CT scan slice | Field of view 373 mm wide, 0.80 mm slice spacing | 512x512 | Slice 297 of 771 | Abdomen

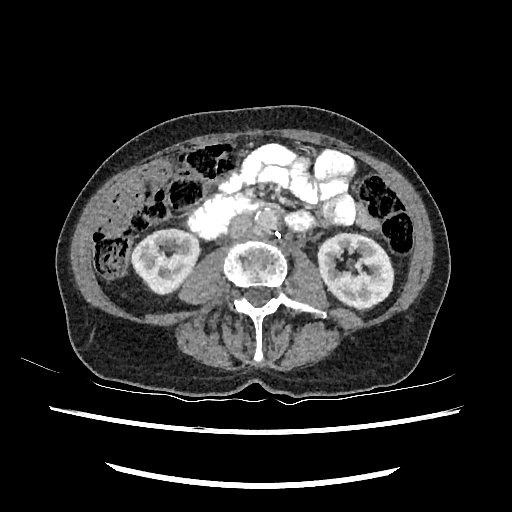

Kidney at box(132, 228, 198, 293); box(318, 232, 392, 307).